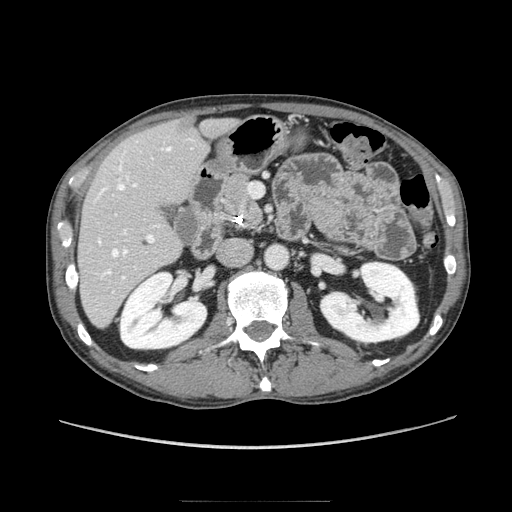

512x512 | CT

{
  "pancreatic_tumor": [
    "(x1=227, y1=178, x2=247, y2=208)"
  ],
  "pancreas": [
    "(x1=223, y1=176, x2=262, y2=224)"
  ]
}